Head. Slice index 59.
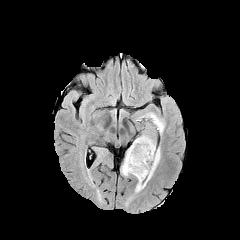
FLAIR magnetic resonance.
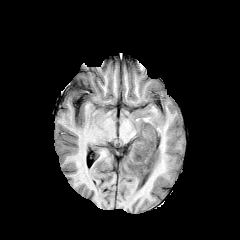
T1-weighted MRI.
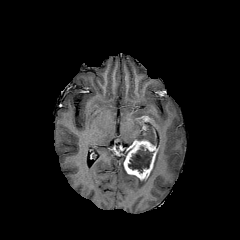
Same slice, post-contrast T1-weighted MR.
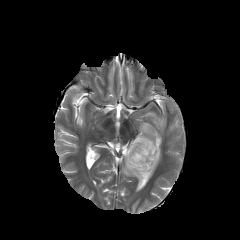
T2-weighted MRI of the same slice.
The enhancing tumor is located at [124,140,157,179]. 3 edema regions are bounded by [135,125,156,143], [143,112,165,135], [135,146,160,192]. The non-enhancing tumor core is bounded by [128,145,155,173].